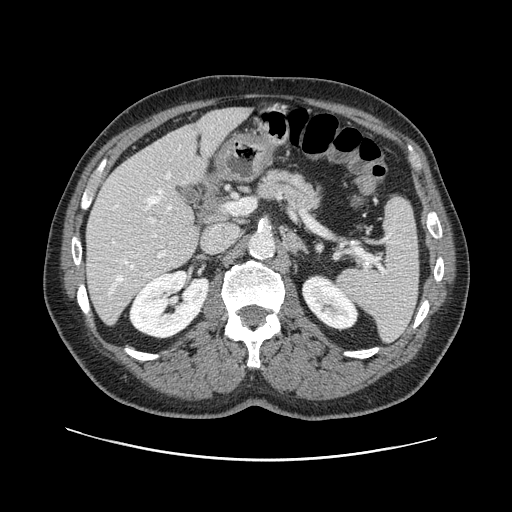 Abdomen; CT scan slice

Pancreas: {"x1": 253, "y1": 167, "x2": 325, "y2": 217}.